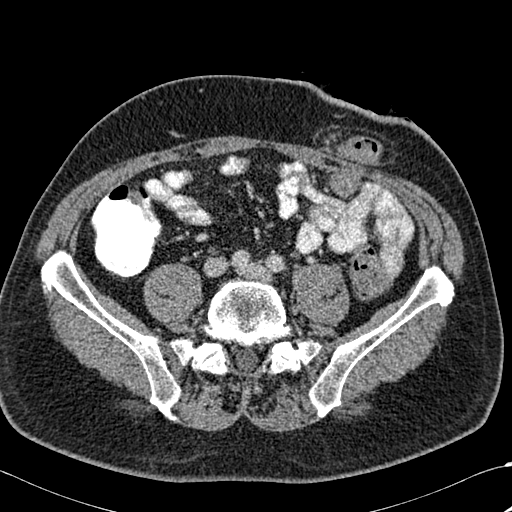

512x512 px. CT slice.

bone:
  - rect(309, 266, 453, 417)
  - rect(42, 251, 180, 419)
  - rect(170, 280, 321, 374)